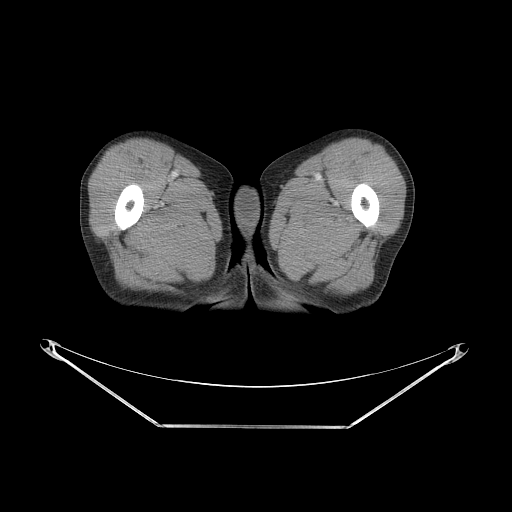

Image size 512x512. CT image.
bone: bbox(351, 183, 379, 227); bbox(115, 184, 143, 229)